CT slice; Slice 346/871; Field of view 380x380 mm; Abdomen

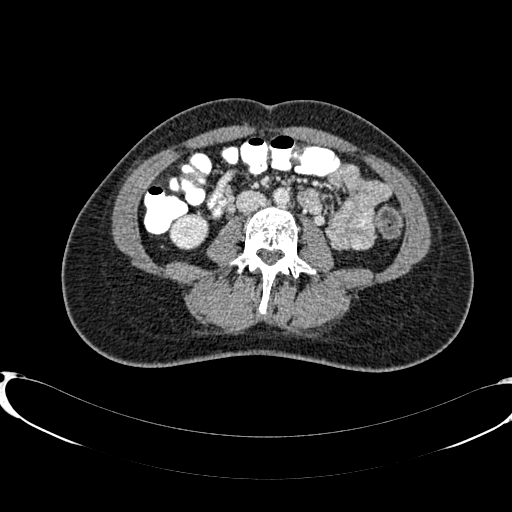
The kidney appears at left=171, top=217, right=205, bottom=247.